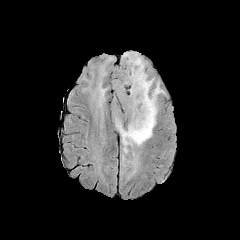
FLAIR MR.
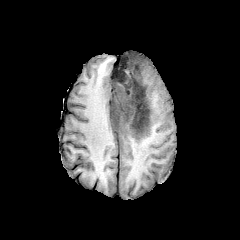
T1-weighted MR of the same slice.
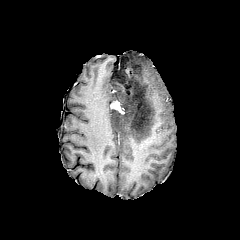
Same slice, post-contrast T1-weighted MR image.
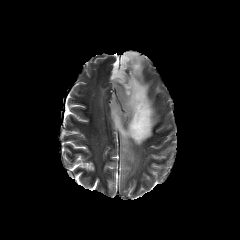
Same slice, T2-weighted magnetic resonance.
Brain
The enhancing tumor is at [x1=112, y1=102, x2=123, y2=113]. 2 non-enhancing tumor core regions are bounded by [x1=113, y1=109, x2=120, y2=122], [x1=124, y1=74, x2=151, y2=135]. The edema is located at [x1=114, y1=52, x2=164, y2=171].